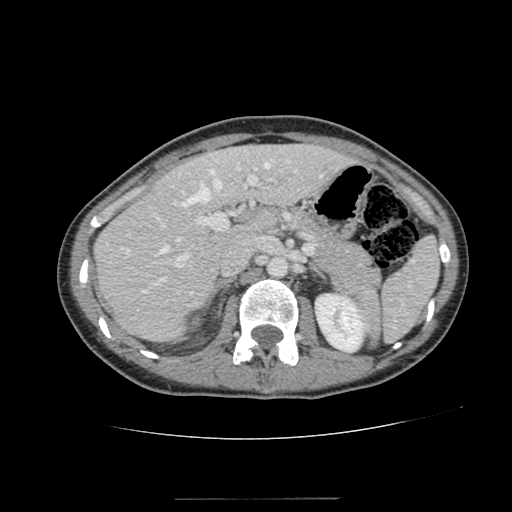

512x512 px, CT, Abdomen

kidney:
  - rect(315, 294, 366, 352)
liver:
  - rect(95, 143, 358, 341)